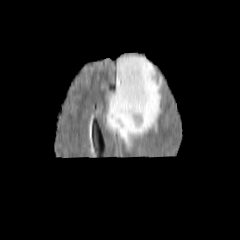
FLAIR MR image.
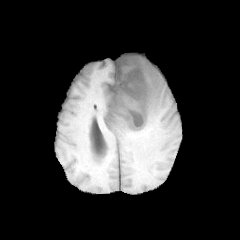
T1-weighted MR image of the same slice.
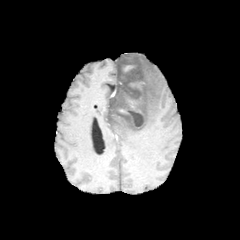
Same slice, post-contrast T1-weighted MRI.
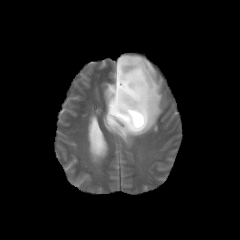
T2-weighted MR of the same slice.
edema:
  - (left=104, top=54, right=161, bottom=143)
non-enhancing_tumor_core:
  - (left=115, top=61, right=146, bottom=128)